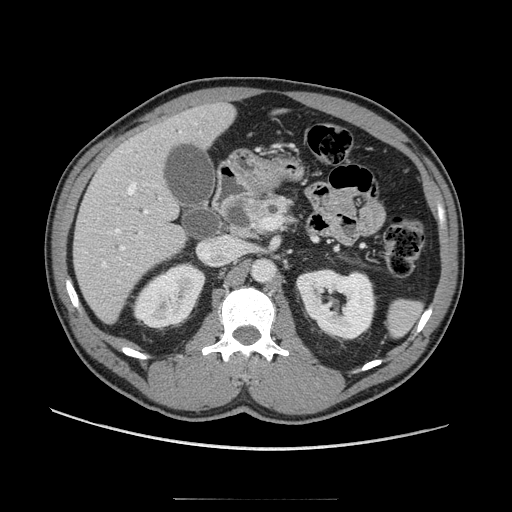

Image size 512x512; Computed tomography

<segmentation>
  <pancreas>bbox=[242, 190, 291, 234]</pancreas>
</segmentation>